512x512. Slice 39 of 105. Abdomen. CT slice.

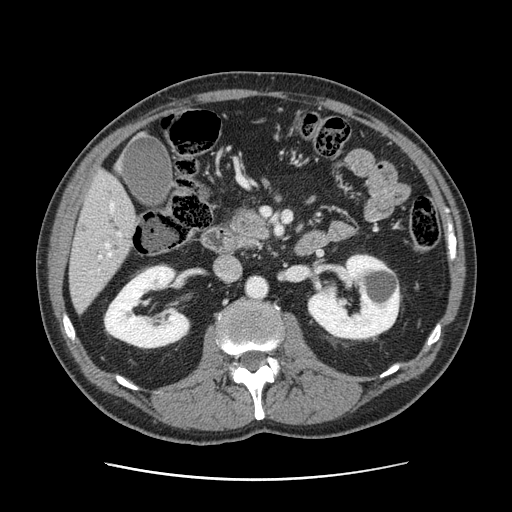

Pancreas at region(231, 213, 268, 247).
Pancreatic tumor at region(236, 210, 264, 236).